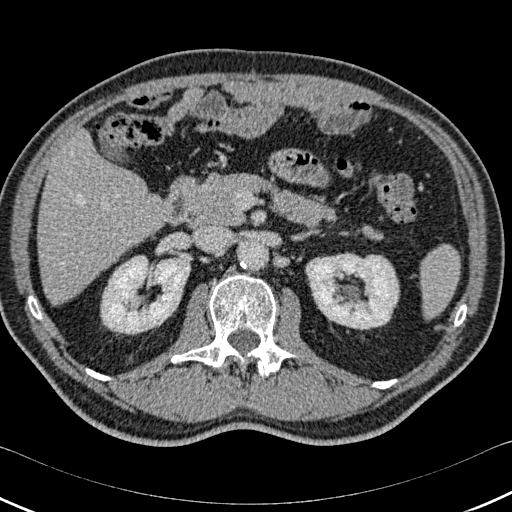

CT.

2 kidney regions are located at <box>306,254,398,328</box>, <box>101,256,189,333</box>. 5 bone regions are bounded by <box>86,369,110,380</box>, <box>373,379,396,388</box>, <box>28,296,41,318</box>, <box>454,305,466,325</box>, <box>171,275,296,376</box>. The liver lies within <box>38,128,164,300</box>.